Field of view 350x350 mm; CT image 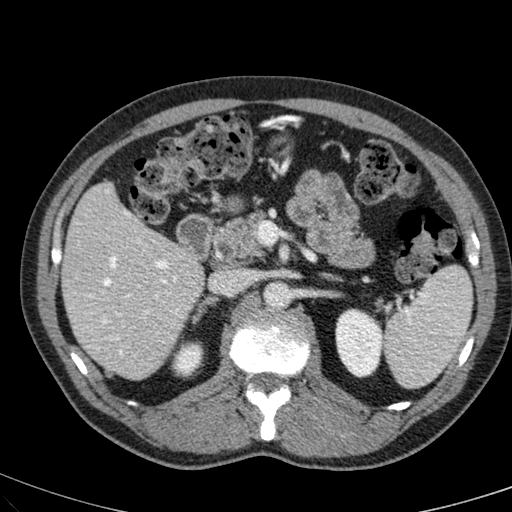 Liver: bbox=[63, 183, 202, 378].
Kidney: bbox=[177, 346, 199, 372]; bbox=[337, 311, 381, 375].